FLAIR MR image.
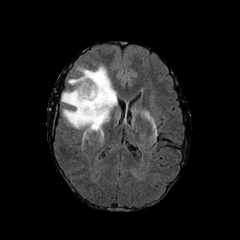
T1-weighted magnetic resonance.
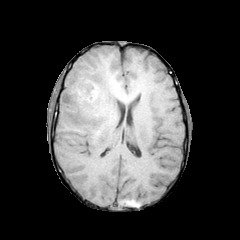
Post-contrast T1-weighted MRI.
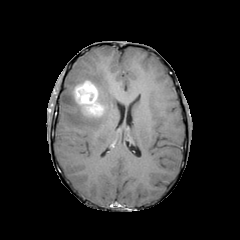
T2-weighted MR image.
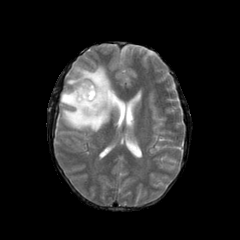
Head.
Enhancing tumor: bbox=[74, 81, 105, 116].
Edema: bbox=[61, 65, 117, 132].